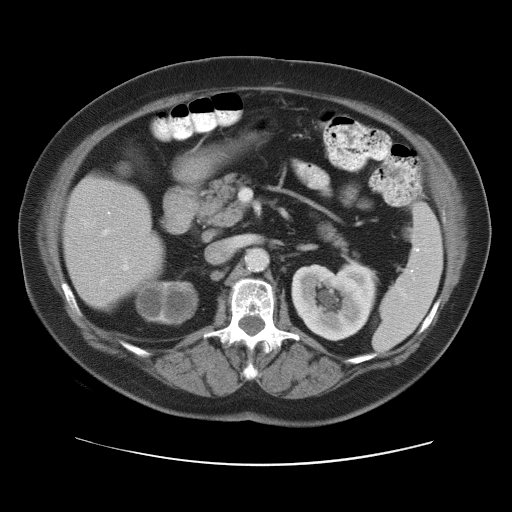

Computed tomography | 512x512 px
<segmentation>
  <spleen>[x1=373, y1=207, x2=442, y2=349]</spleen>
</segmentation>